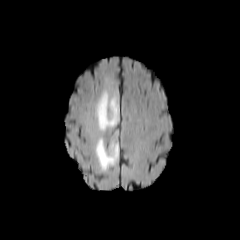
FLAIR MRI.
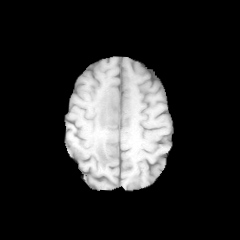
T1-weighted MR image.
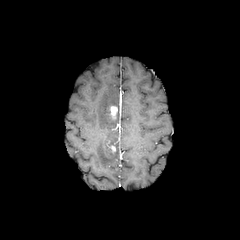
Same slice, post-contrast T1-weighted magnetic resonance.
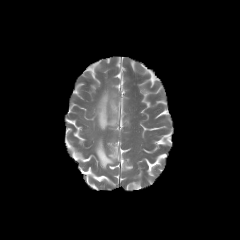
T2-weighted MR image.
Head, 240x240 px
<segmentation>
  <enhancing_tumor>x1=108 y1=105 x2=117 y2=119</enhancing_tumor>
  <edema>x1=97 y1=91 x2=119 y2=129, x1=95 y1=136 x2=118 y2=169</edema>
</segmentation>